MRI slice 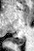 The posterior hippocampus is bounded by (12, 37, 25, 45).